Slice 417 of 574; CT slice; Field of view 411 mm wide, 0.80 mm slice spacing; Image size 512x512 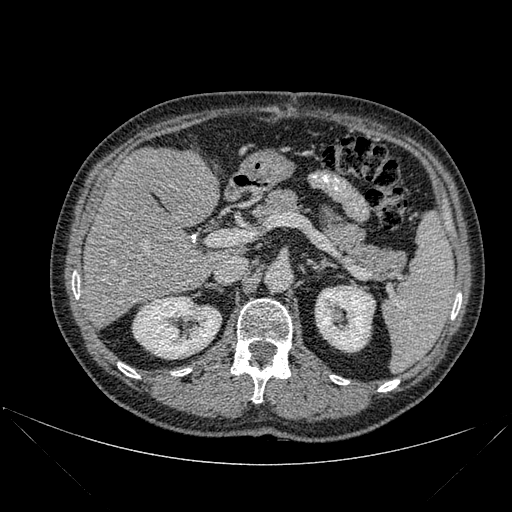 Kidney: box=[133, 297, 221, 358]; box=[315, 286, 375, 351].
Bone: box=[451, 293, 461, 319]; box=[72, 273, 79, 299]; box=[171, 368, 191, 375]; box=[378, 379, 399, 391]; box=[231, 299, 291, 403]; box=[117, 362, 139, 378]; box=[330, 375, 349, 384].
Liver: box=[83, 147, 219, 327].